Slice index 119. Brain. Image width 240 mm.
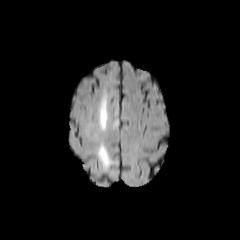
FLAIR MR image.
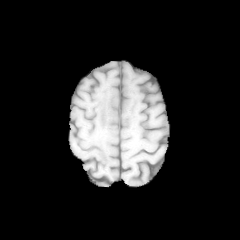
Same slice, T1-weighted MR.
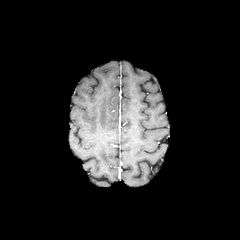
Post-contrast T1-weighted MR.
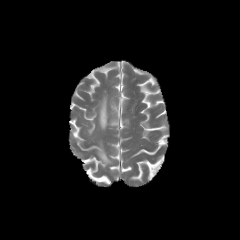
T2-weighted magnetic resonance of the same slice.
<segmentation>
  <edema>x1=99, y1=96, x2=118, y2=129; x1=97, y1=142, x2=113, y2=169</edema>
</segmentation>